Slice 44/119, Computed tomography

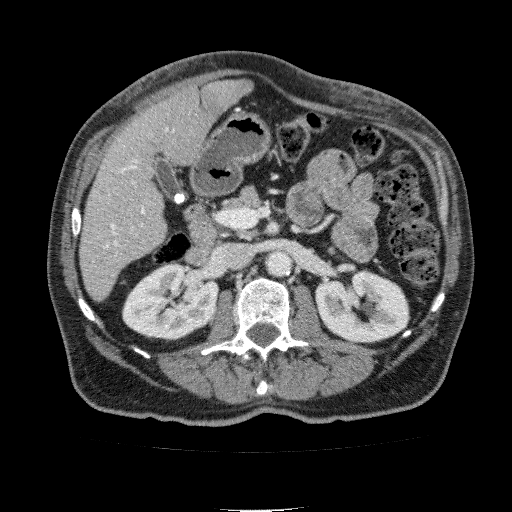 Kidney = [x1=316, y1=272, x2=407, y2=341], [x1=123, y1=264, x2=217, y2=338].
Liver = [x1=81, y1=79, x2=254, y2=301].